CT scan slice.

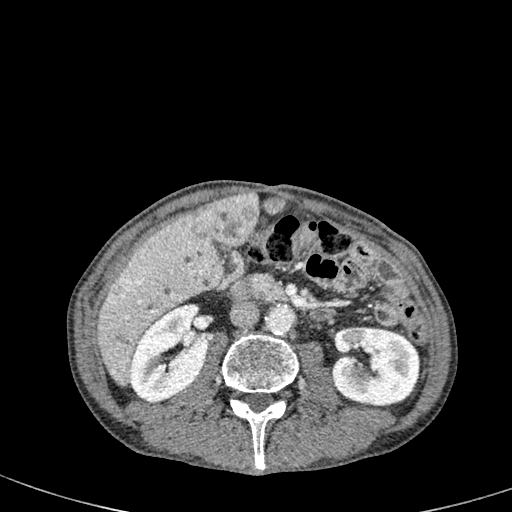
The liver is at left=97, top=202, right=226, bottom=385. 2 hepatic lesion regions are located at left=194, top=193, right=258, bottom=245; left=264, top=198, right=283, bottom=214. 2 kidney regions are located at left=129, top=305, right=210, bottom=399; left=333, top=328, right=418, bottom=404.